FLAIR MR.
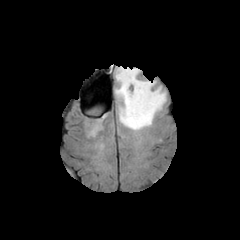
T1-weighted MRI.
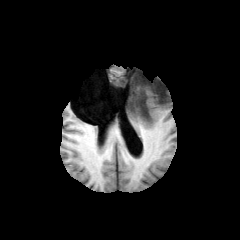
Post-contrast T1-weighted MR image.
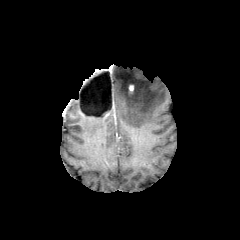
T2-weighted MR.
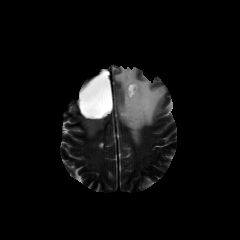
Brain
<segmentation>
  <edema>region(114, 68, 165, 132)</edema>
</segmentation>